FLAIR MR.
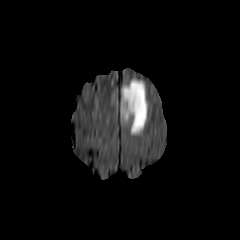
T1-weighted MRI.
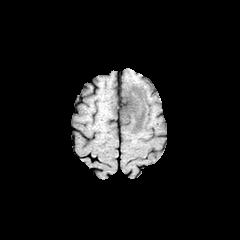
Post-contrast T1-weighted MRI.
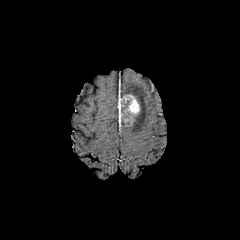
T2-weighted MR image.
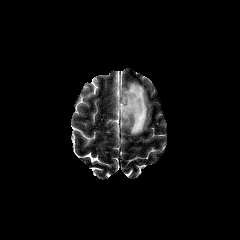
Enhancing tumor: 118, 94, 139, 118.
Non-enhancing tumor core: 121, 101, 133, 119.
Edema: 121, 79, 148, 135.